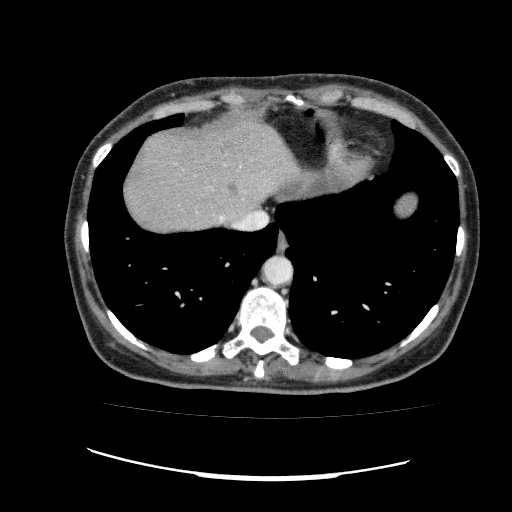 512x512 px, CT scan slice, Abdomen

Findings:
- hepatic lesion: [x1=227, y1=182, x2=237, y2=191]
- liver: [x1=123, y1=121, x2=303, y2=234]